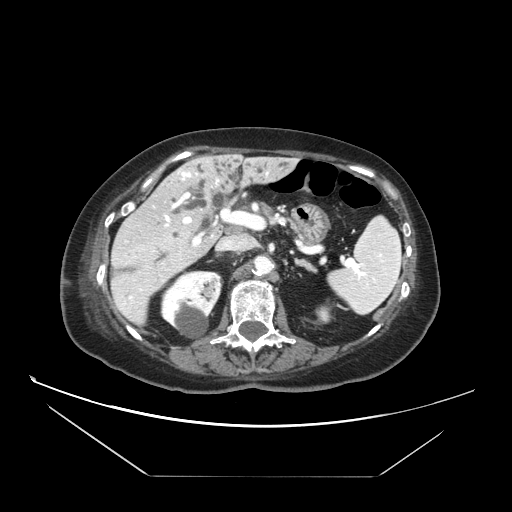

512x512. CT. Abdomen. Pancreas: bounding box (left=293, top=224, right=309, bottom=243).